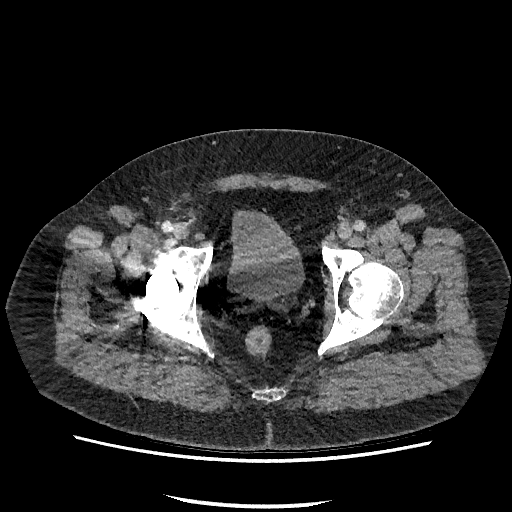 CT image
{
  "urinary_bladder": [
    "(228, 210, 304, 304)"
  ]
}